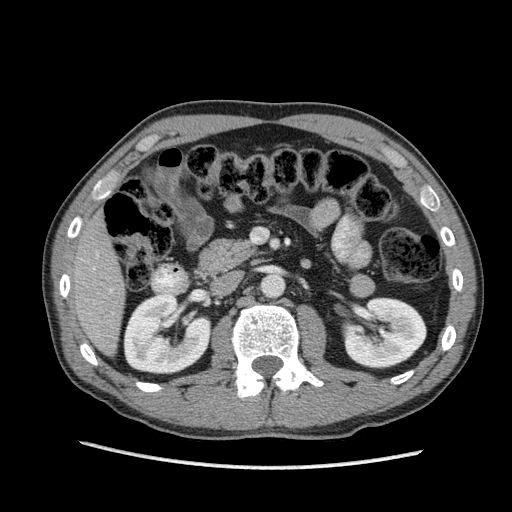

Image size 512x512 | CT slice

<segmentation>
  <liver>[64,211,125,356]</liver>
  <kidney>[125,294,209,372], [345,299,425,366]</kidney>
</segmentation>